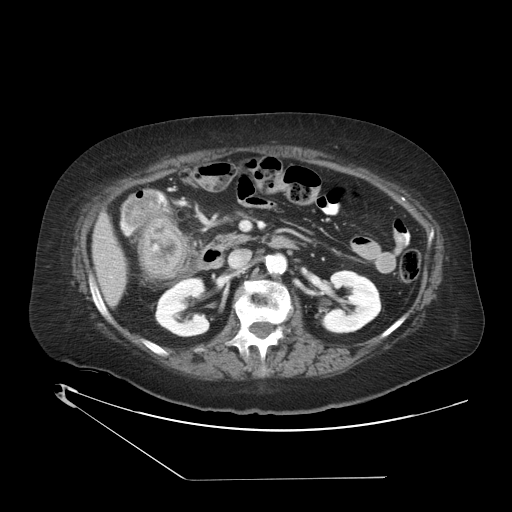 CT scan slice, 512x512

Colon tumor: 138,217,185,278; 124,192,161,226.